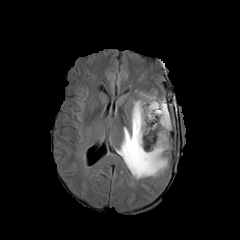
FLAIR magnetic resonance.
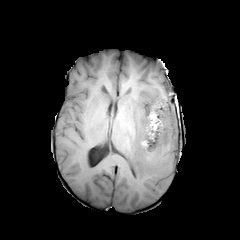
Same slice, T1-weighted magnetic resonance.
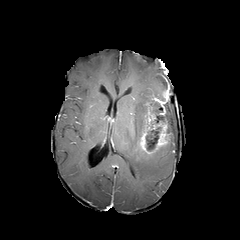
Same slice, post-contrast T1-weighted MRI.
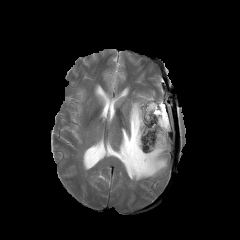
Same slice, T2-weighted MRI.
non-enhancing_tumor_core:
  - <bbox>139, 107, 167, 152</bbox>
  - <bbox>132, 122, 140, 145</bbox>
edema:
  - <bbox>112, 90, 173, 181</bbox>
  - <bbox>108, 72, 119, 83</bbox>
enhancing_tumor:
  - <bbox>156, 123, 167, 147</bbox>